Slice 122 of 155; 240x240 px; Head
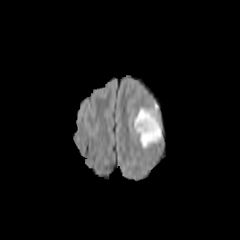
FLAIR magnetic resonance.
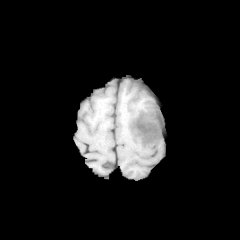
T1-weighted MRI.
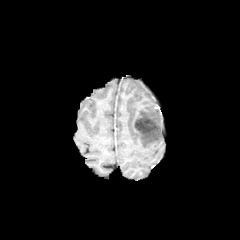
Post-contrast T1-weighted MR of the same slice.
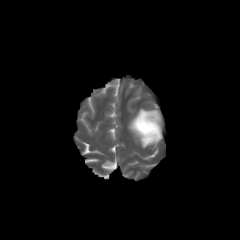
T2-weighted magnetic resonance.
Annotated regions:
* non-enhancing tumor core: 135,117,157,134
* edema: 129,108,163,147